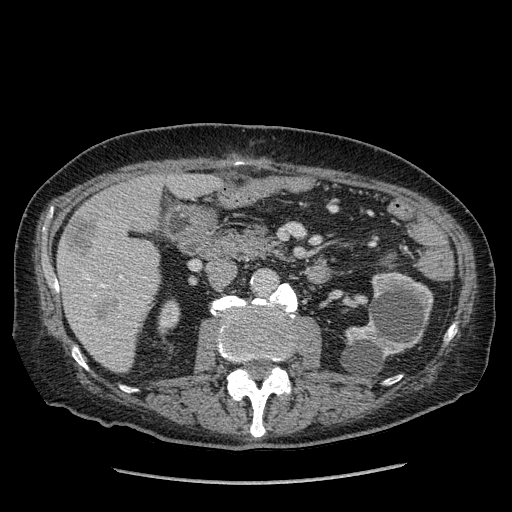
CT scan slice; Liver

Annotated regions:
- liver: 58 174 222 372
- liver lesion: 97 297 114 318, 68 216 96 252
- kidney: 160 301 178 327, 345 319 422 357, 372 272 432 320